Field of view 411 mm wide, 0.80 mm slice spacing, 512x512 px, Thorax, CT image 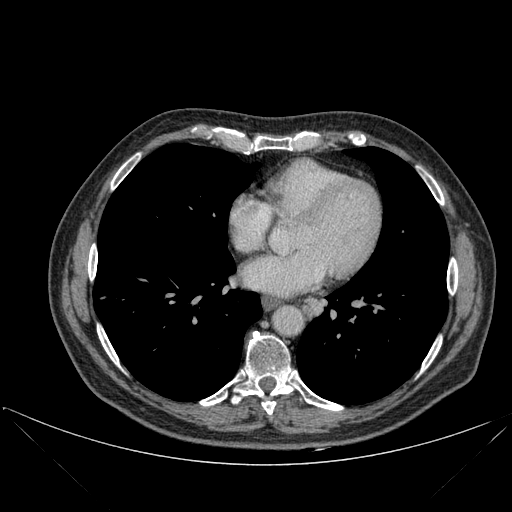

2 lung regions appear at left=93, top=143, right=262, bottom=400; left=296, top=147, right=449, bottom=404. 11 bone regions appear at left=428, top=175, right=443, bottom=204; left=301, top=132, right=318, bottom=135; left=88, top=244, right=97, bottom=280; left=200, top=378, right=236, bottom=405; left=97, top=325, right=120, bottom=367; left=447, top=258, right=457, bottom=294; left=255, top=136, right=292, bottom=150; left=420, top=337, right=441, bottom=372; left=111, top=157, right=132, bottom=189; left=240, top=331, right=342, bottom=410; left=262, top=401, right=275, bottom=414.